CT image, 512x512, Slice index 99, Lower abdomen
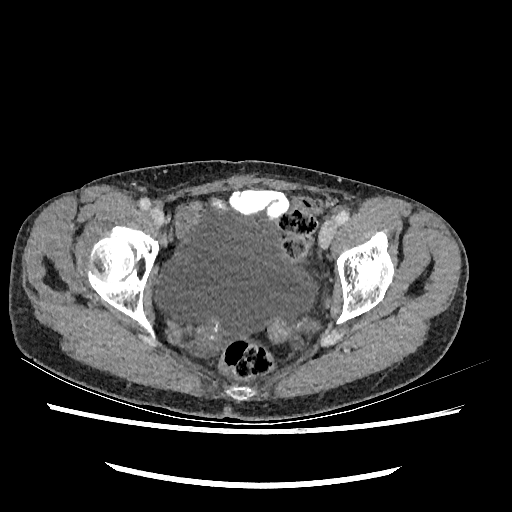 The urinary bladder lies within bbox=[157, 204, 317, 342].